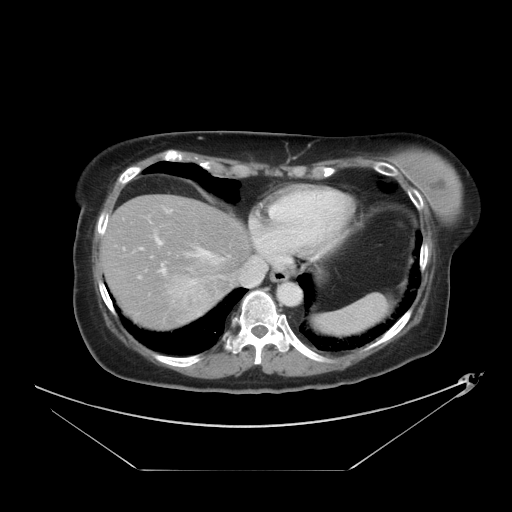

CT image, Liver

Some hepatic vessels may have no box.
Segmented structures:
- hepatic vessel: <bbox>241, 259, 261, 285</bbox>, <bbox>160, 265, 164, 273</bbox>, <bbox>193, 248, 220, 263</bbox>, <bbox>166, 210, 170, 212</bbox>, <bbox>256, 241, 266, 252</bbox>, <bbox>155, 236, 161, 244</bbox>
- liver tumor: <bbox>165, 266, 232, 320</bbox>